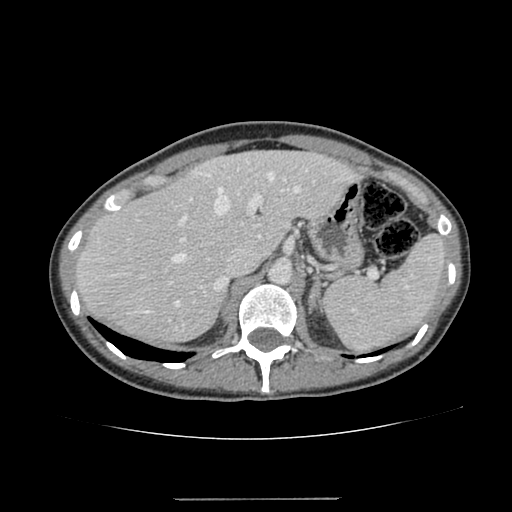
Abdomen. CT scan slice. Liver at {"x1": 76, "y1": 150, "x2": 361, "y2": 343}.